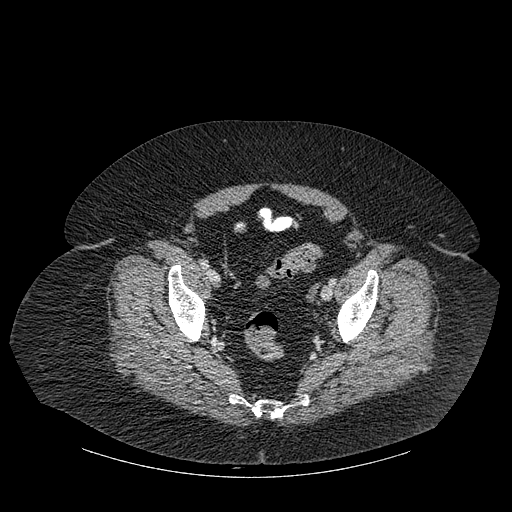
512x512 px | Computed tomography
Bone at (x1=229, y1=394, x2=251, y2=406), (x1=168, y1=265, x2=204, y2=341), (x1=252, y1=395, x2=308, y2=418), (x1=338, y1=270, x2=378, y2=342).